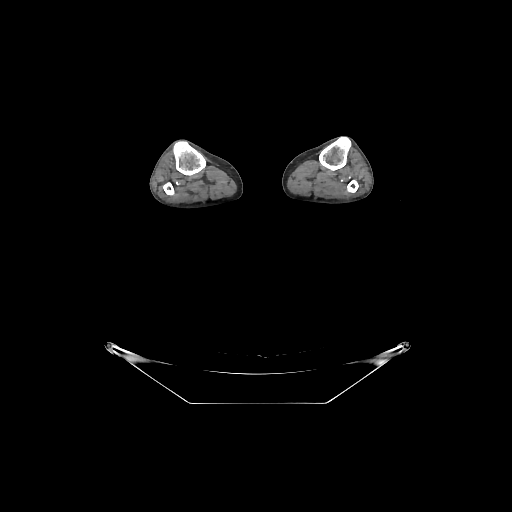
CT scan slice. Image size 512x512. 4 bone regions appear at rect(173, 141, 205, 175); rect(163, 182, 174, 195); rect(319, 137, 350, 170); rect(347, 180, 358, 192).